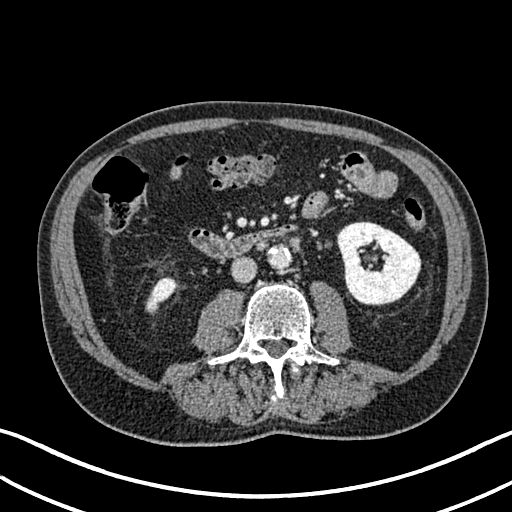 CT slice. Abdomen.
Kidney: bounding box bbox(338, 222, 420, 304); bbox(147, 278, 175, 310).